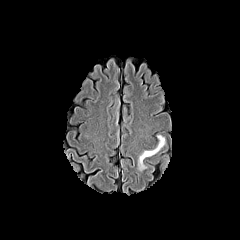
FLAIR MR.
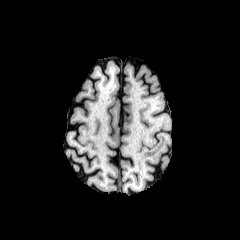
T1-weighted MR of the same slice.
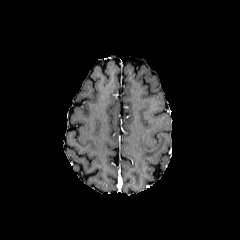
Post-contrast T1-weighted magnetic resonance.
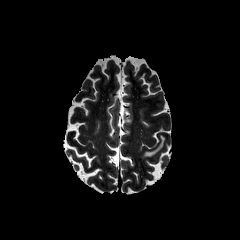
T2-weighted MRI.
240x240 px; Brain
The edema is at 138 135 164 170.